Head; Slice 124/155; Image width 240 mm
FLAIR MR image.
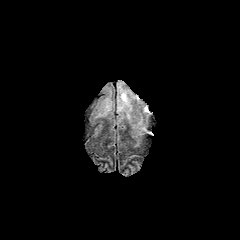
T1-weighted MRI.
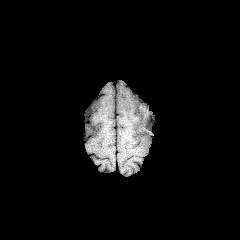
Post-contrast T1-weighted MRI.
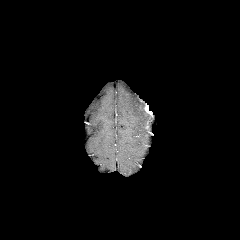
T2-weighted magnetic resonance.
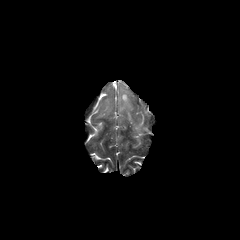
edema:
  - x1=101, y1=100, x2=111, y2=115
  - x1=117, y1=88, x2=131, y2=117